FLAIR magnetic resonance.
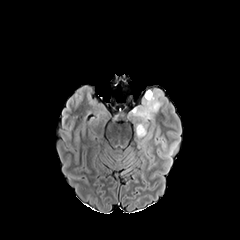
T1-weighted MR.
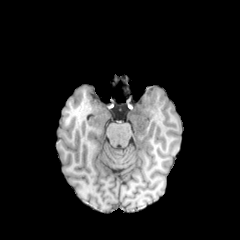
Post-contrast T1-weighted MR.
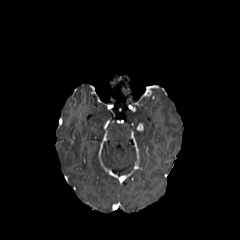
T2-weighted MR.
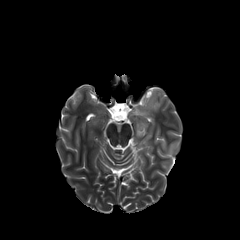
Brain.
<segmentation>
  <edema>128,93,161,149; 154,126,164,146</edema>
</segmentation>